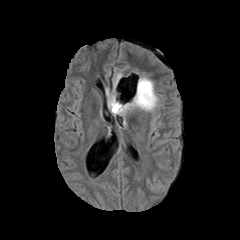
FLAIR MR.
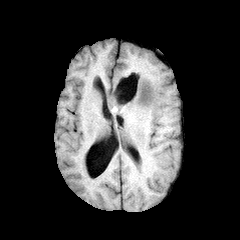
Same slice, T1-weighted MRI.
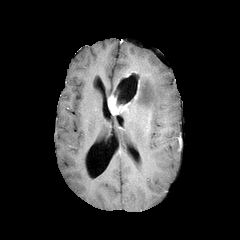
Same slice, post-contrast T1-weighted magnetic resonance.
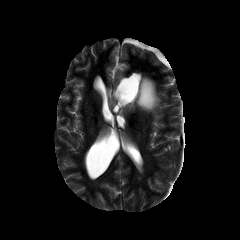
T2-weighted MRI.
Edema: bounding box left=105, top=72, right=160, bottom=112.
Enhancing tumor: bounding box left=108, top=95, right=134, bottom=115.